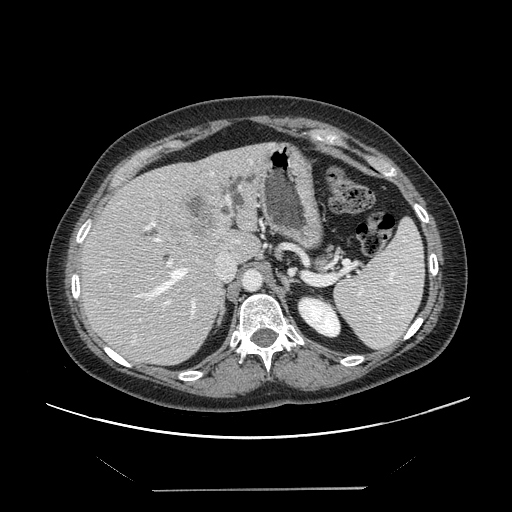

CT scan slice. Abdomen.
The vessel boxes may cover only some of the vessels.
The liver tumor lies within box=[178, 189, 219, 239]. 9 hepatic vessel regions are located at box=[189, 299, 197, 318]; box=[135, 260, 189, 300]; box=[162, 300, 169, 306]; box=[210, 173, 214, 175]; box=[94, 273, 95, 274]; box=[215, 239, 241, 280]; box=[145, 219, 155, 228]; box=[99, 270, 106, 272]; box=[153, 237, 160, 240].